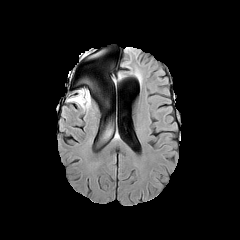
FLAIR MR.
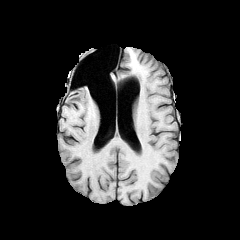
T1-weighted MR image.
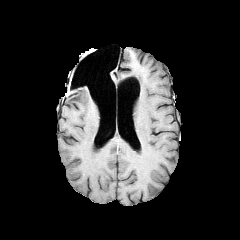
Post-contrast T1-weighted MRI.
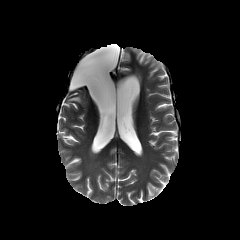
T2-weighted MRI of the same slice.
Brain
edema:
  - [x1=67, y1=89, x2=91, y2=112]